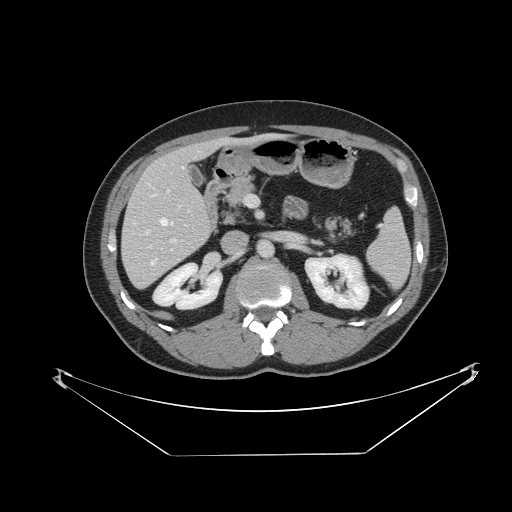

512x512 px, Computed tomography

Spleen: bounding box [368,210,409,287].